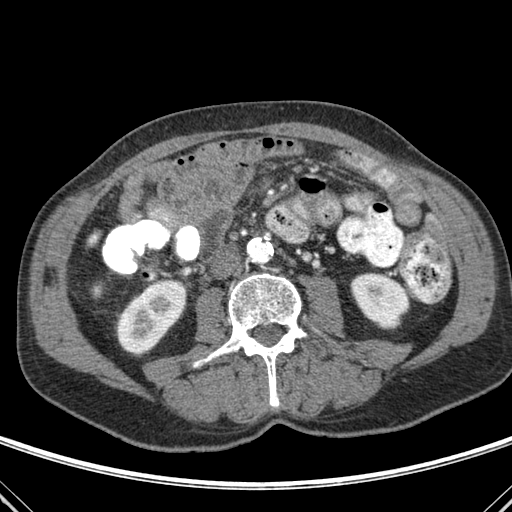 Computed tomography. Abdomen.
2 kidney regions appear at 352 274 405 326, 118 281 184 353. The bone is located at 194 273 306 406.